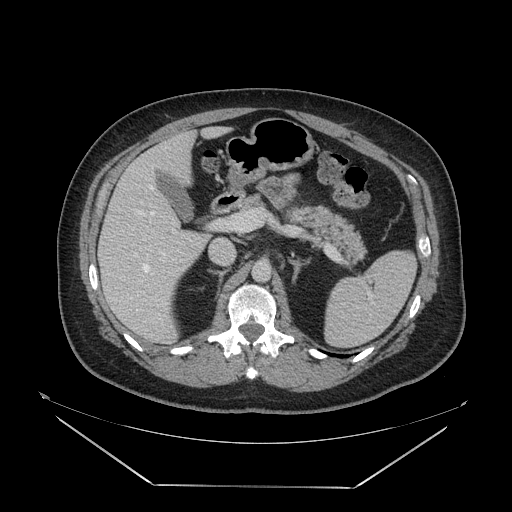 Abdomen, CT scan slice
pancreas:
  - [x1=245, y1=196, x2=259, y2=207]
  - [x1=289, y1=208, x2=364, y2=261]